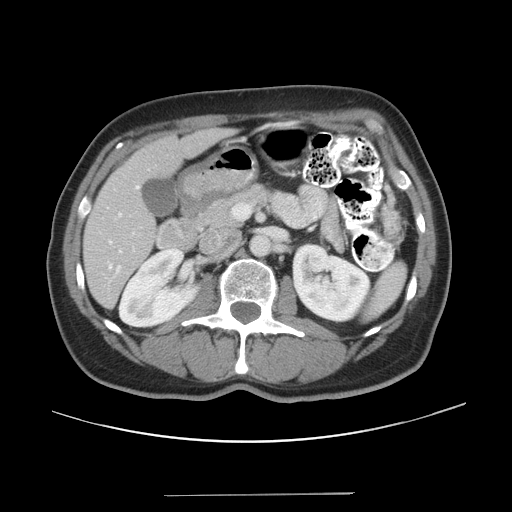

Computed tomography; 512x512 px
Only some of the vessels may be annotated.
{
  "hepatic_vessel": [
    "109 240 111 243",
    "119 250 120 252",
    "132 246 134 251",
    "116 266 120 272",
    "119 213 121 216",
    "136 186 138 188",
    "108 264 112 268"
  ]
}